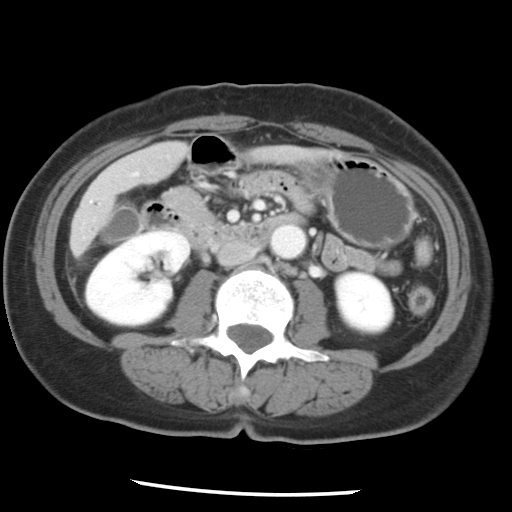
Abdomen. CT image.
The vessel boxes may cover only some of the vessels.
The hepatic vessel is at rect(132, 173, 135, 174).